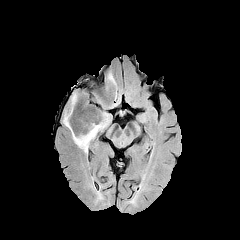
FLAIR MRI.
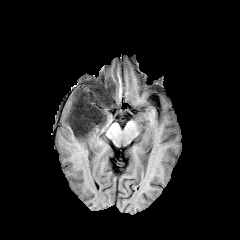
T1-weighted MR.
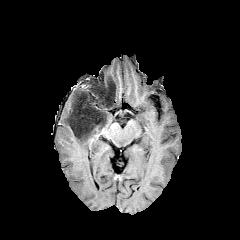
Post-contrast T1-weighted magnetic resonance.
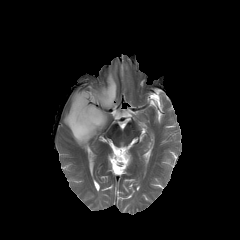
T2-weighted MRI.
edema: 63,94,100,151; 98,106,111,125 | non-enhancing tumor core: 69,100,109,139; 92,76,115,108